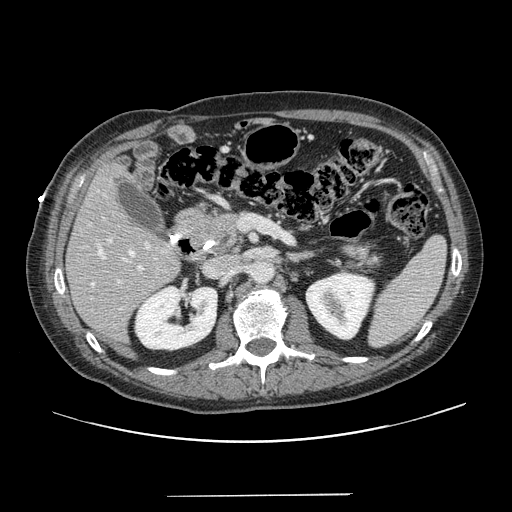 CT
Pancreas at rect(336, 239, 387, 277); rect(188, 210, 241, 256).
Pancreatic tumor at rect(202, 218, 228, 239).